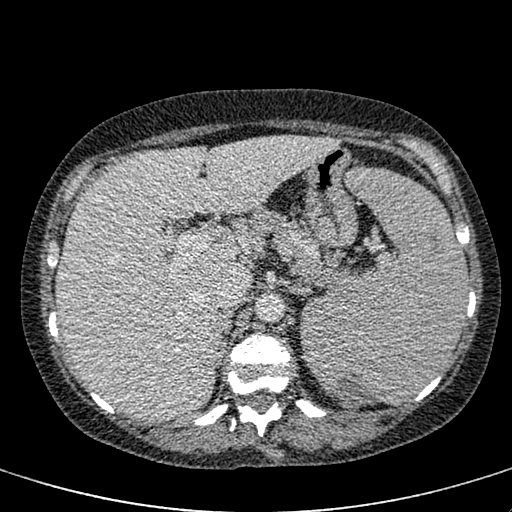

CT scan slice
Annotated regions:
* liver: left=58, top=137, right=336, bottom=420